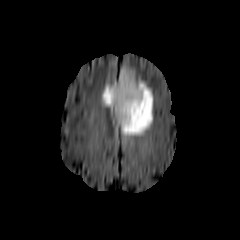
FLAIR magnetic resonance.
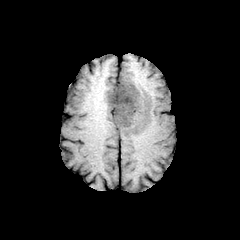
T1-weighted MR.
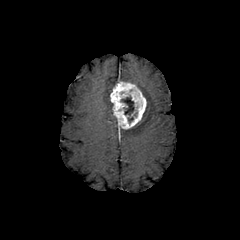
Same slice, post-contrast T1-weighted MRI.
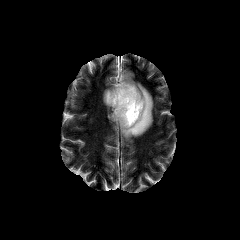
T2-weighted MR.
Brain
* enhancing tumor: bbox=[110, 77, 146, 129]
* edema: bbox=[102, 81, 115, 108]; bbox=[120, 69, 153, 138]
* non-enhancing tumor core: bbox=[122, 97, 134, 115]